512x512 px. Abdomen. CT image.

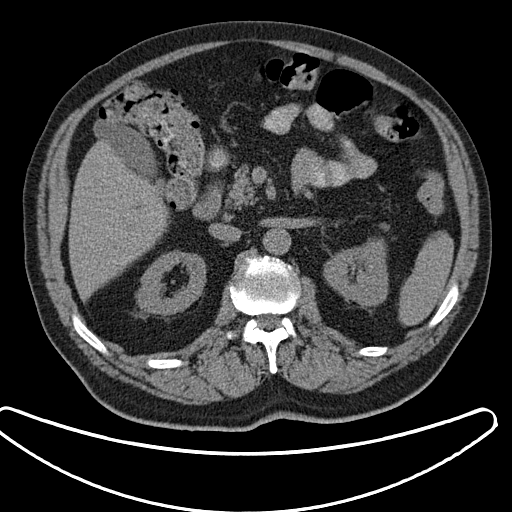
The spleen appears at x1=400 y1=234 x2=453 y2=324.